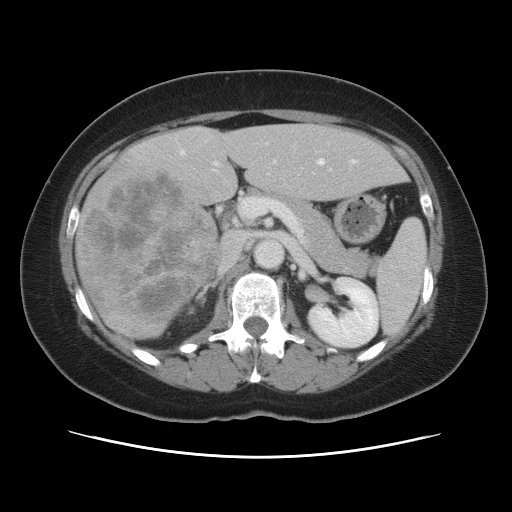

Image size 512x512, Abdomen, CT slice

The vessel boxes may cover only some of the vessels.
Liver tumor — box(81, 172, 216, 326).
Hepatic vessel — box(220, 259, 233, 272); box(214, 162, 217, 164); box(273, 160, 275, 162); box(181, 150, 183, 154); box(318, 160, 323, 164); box(240, 197, 304, 242); box(351, 160, 356, 162).